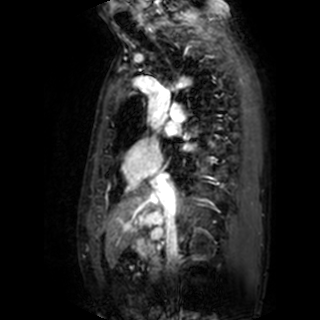

MR image
<segmentation>
  <left_atrium>{"x1": 164, "y1": 125, "x2": 176, "y2": 135}, {"x1": 185, "y1": 144, "x2": 195, "y2": 150}</left_atrium>
</segmentation>